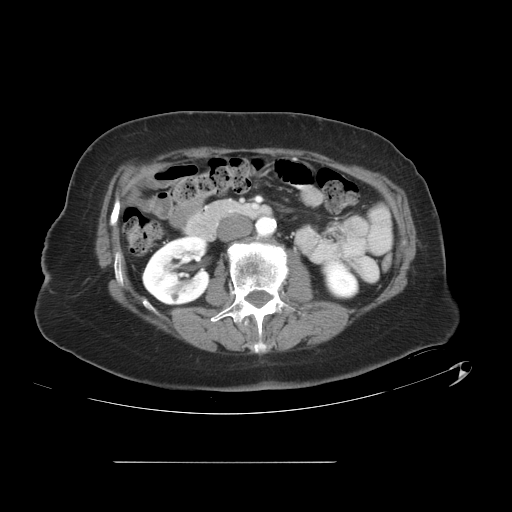 CT

pancreas: 213, 204, 224, 218